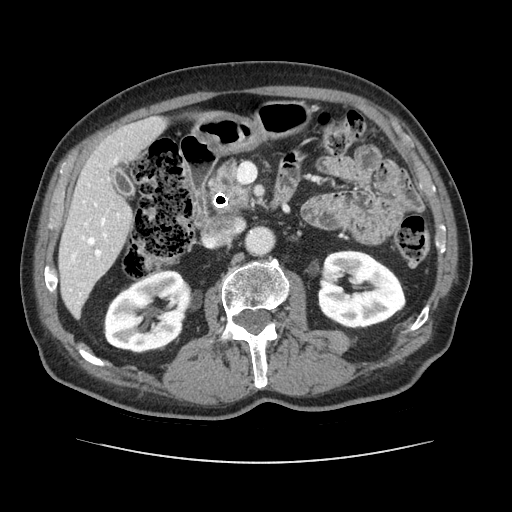

CT slice

The pancreatic tumor is located at <bbox>228, 186, 247, 204</bbox>. The pancreas appears at <bbox>215, 162, 249, 205</bbox>.